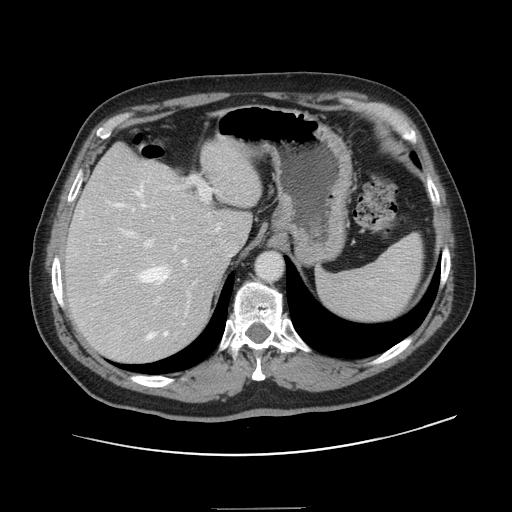

CT image; Liver
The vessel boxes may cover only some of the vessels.
Hepatic vessel: bounding box [120, 229, 133, 236], [142, 204, 145, 207], [190, 177, 196, 181], [141, 267, 168, 281], [116, 203, 123, 206], [164, 331, 167, 334], [108, 272, 112, 276], [147, 332, 154, 338], [132, 208, 133, 210], [199, 186, 211, 199], [145, 240, 151, 246], [136, 186, 141, 196], [183, 259, 186, 264].